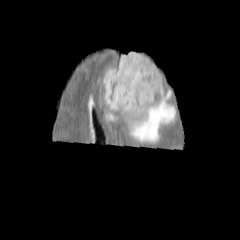
FLAIR magnetic resonance.
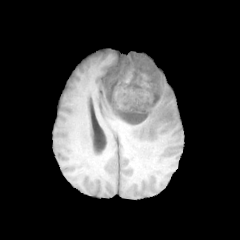
T1-weighted MR image.
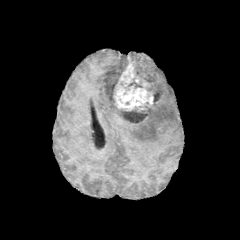
Same slice, post-contrast T1-weighted MR image.
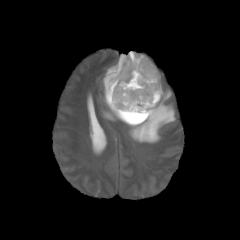
T2-weighted MRI of the same slice.
Head, 240x240
{
  "enhancing_tumor": [
    "rect(113, 56, 153, 111)"
  ],
  "edema": [
    "rect(116, 51, 134, 64)",
    "rect(103, 72, 176, 143)"
  ],
  "non-enhancing_tumor_core": [
    "rect(103, 56, 128, 103)",
    "rect(130, 53, 161, 105)",
    "rect(120, 105, 150, 124)",
    "rect(128, 78, 143, 87)"
  ]
}